FLAIR MRI.
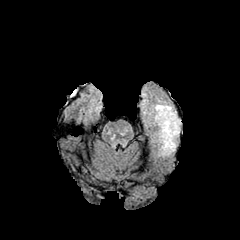
T1-weighted MR image.
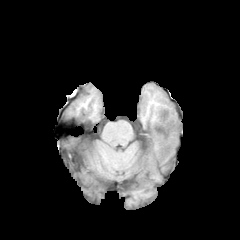
Post-contrast T1-weighted MR image.
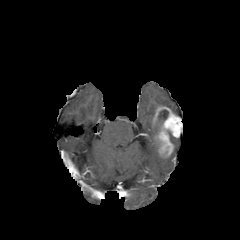
T2-weighted MR.
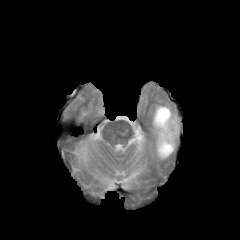
The edema is located at <bbox>149, 102, 173, 120</bbox>. The enhancing tumor is at <bbox>152, 105, 182, 158</bbox>. The non-enhancing tumor core is at <bbox>159, 110, 168, 118</bbox>.